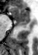
Magnetic resonance | Medial temporal lobe
Posterior hippocampus: (20, 25, 25, 27).
Anterior hippocampus: (11, 5, 30, 24).